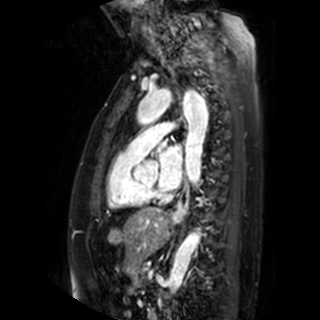
MRI slice.

The left atrium lies within region(159, 144, 182, 190).